FLAIR MR.
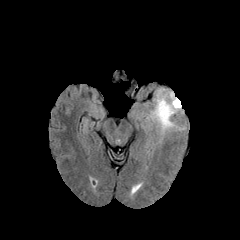
T1-weighted MR image.
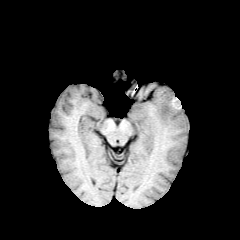
Post-contrast T1-weighted MR image.
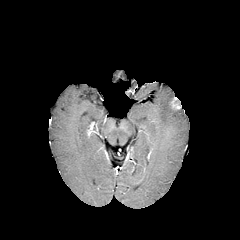
T2-weighted MR image.
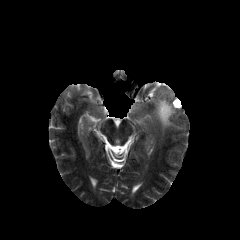
enhancing_tumor:
  - 169, 96, 181, 111
edema:
  - 135, 87, 186, 139